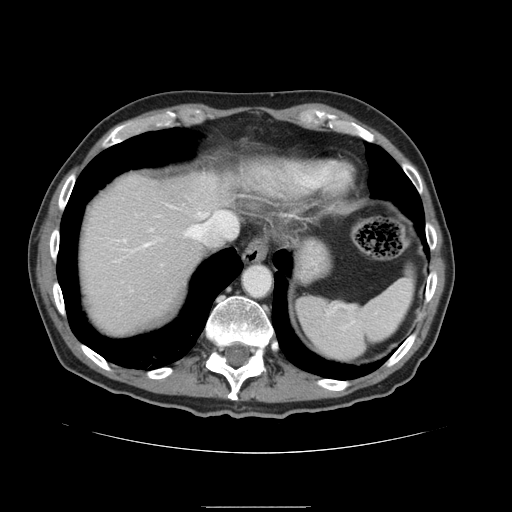
CT scan slice. Image size 512x512. Liver.
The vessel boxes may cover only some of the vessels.
Hepatic vessel: bounding box [x1=184, y1=212, x2=237, y2=244], [x1=142, y1=243, x2=149, y2=246].